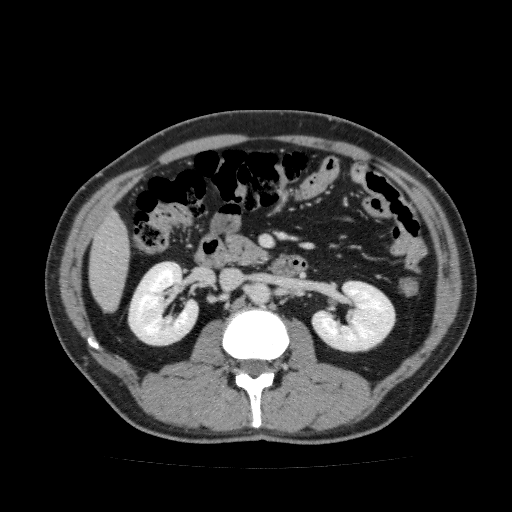

CT scan slice, Liver

* kidney: box(129, 262, 197, 344); box(312, 281, 394, 350)
* liver: box(88, 210, 130, 313)